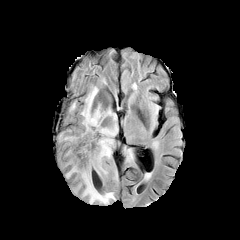
FLAIR MRI.
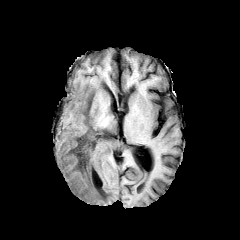
T1-weighted MR.
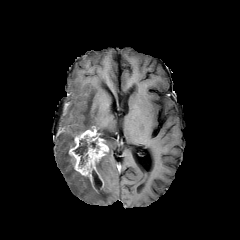
Same slice, post-contrast T1-weighted MR.
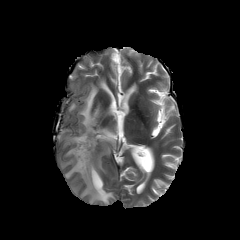
T2-weighted MR image.
Image size 240x240
3 edema regions appear at 67, 162, 115, 204; 78, 85, 117, 177; 59, 129, 84, 165. The enhancing tumor is located at 69, 129, 107, 181. The non-enhancing tumor core is bounded by 73, 137, 100, 165.